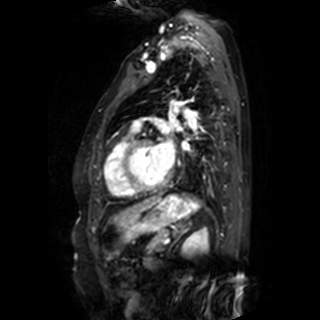

MRI; Image size 320x320
Segmented structures:
- left atrium: l=155, t=141, r=174, b=166